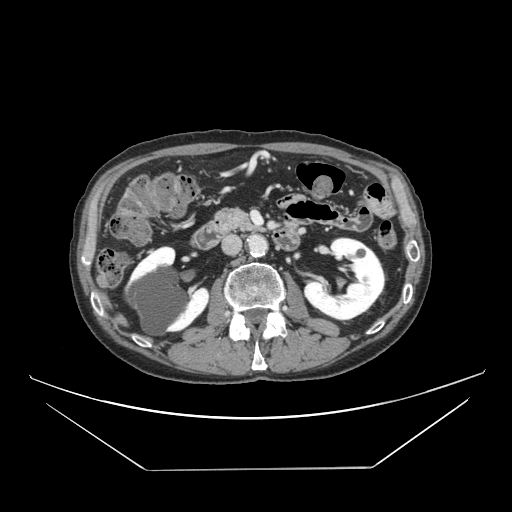
CT slice
Pancreas = bbox=[213, 206, 266, 234].